CT scan slice, Abdomen

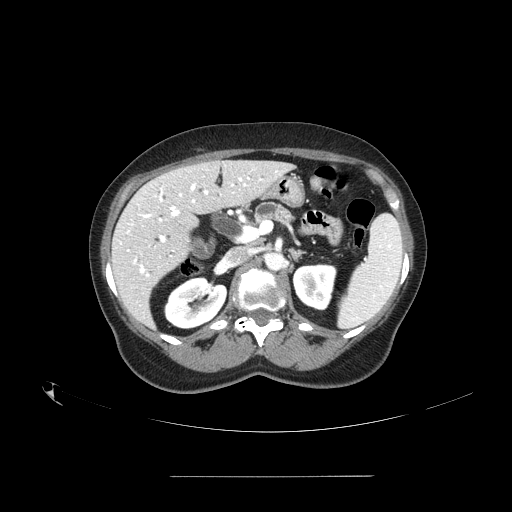

<segmentation>
  <pancreas>[254, 202, 294, 227]</pancreas>
</segmentation>